CT image. 512x512. Liver.

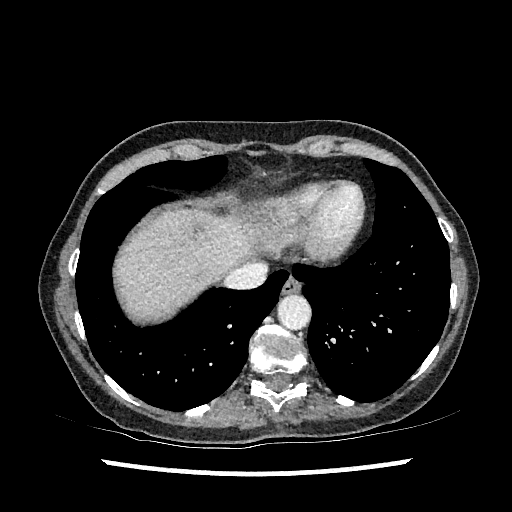

Findings:
- focal liver lesion: (x1=185, y1=222, x2=210, y2=243)
- liver: (x1=115, y1=209, x2=257, y2=317)